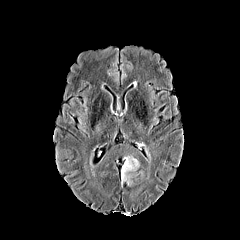
FLAIR magnetic resonance.
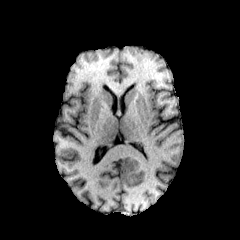
T1-weighted MR.
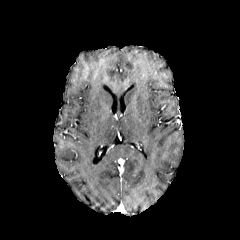
Post-contrast T1-weighted MR image.
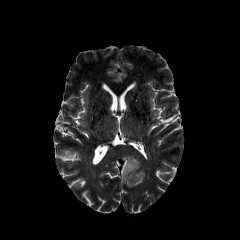
Same slice, T2-weighted MRI.
Segmented structures:
- edema: box=[121, 156, 139, 186]